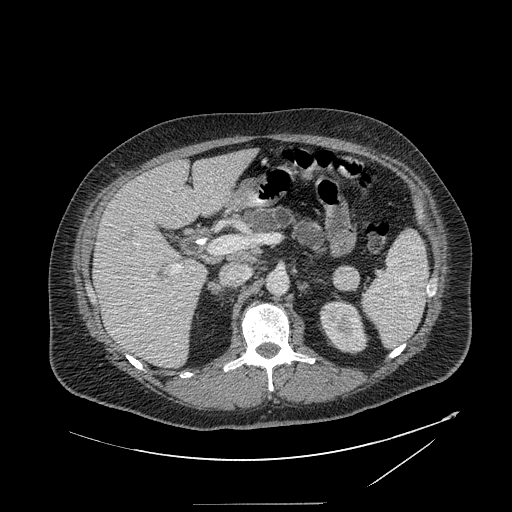 CT slice
pancreas:
  - {"x1": 244, "y1": 208, "x2": 326, "y2": 255}